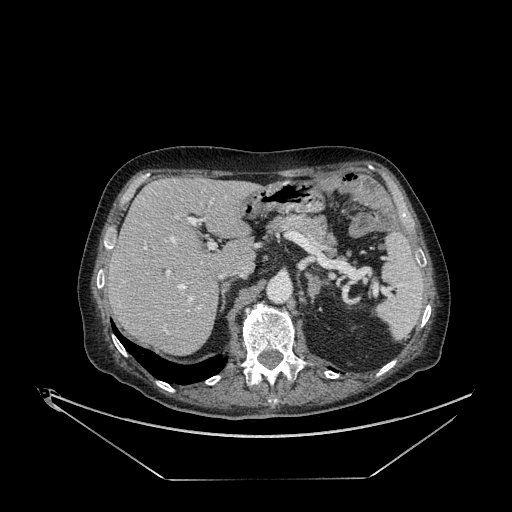 512x512 | Liver | CT image
The liver is bounded by [108, 178, 261, 354].